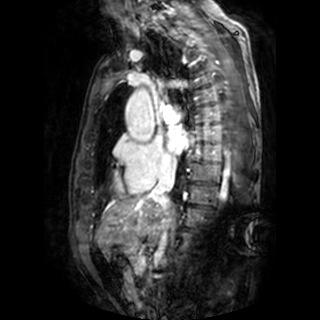

Cardiac, Image size 320x320, MRI
* left atrium: (166,129,188,154)